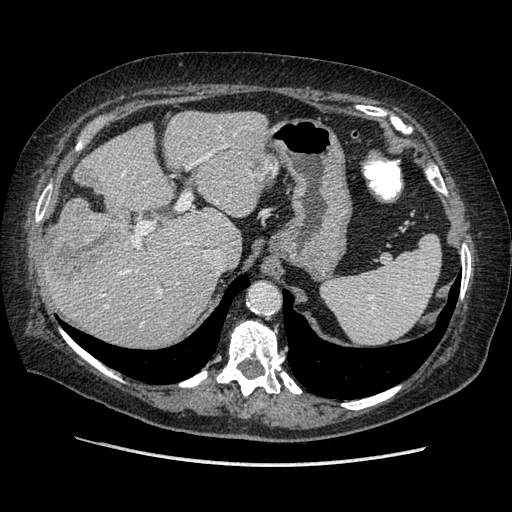 CT slice. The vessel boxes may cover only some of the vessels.
<segmentation>
  <liver_tumor>{"x1": 45, "y1": 204, "x2": 120, "y2": 273}</liver_tumor>
  <hepatic_vessel>{"x1": 132, "y1": 221, "x2": 154, "y2": 246}, {"x1": 176, "y1": 193, "x2": 190, "y2": 209}, {"x1": 205, "y1": 152, "x2": 210, "y2": 156}, {"x1": 157, "y1": 288, "x2": 161, "y2": 293}</hepatic_vessel>
</segmentation>